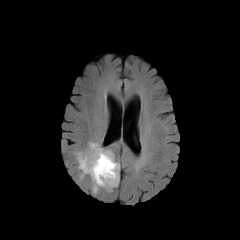
FLAIR magnetic resonance.
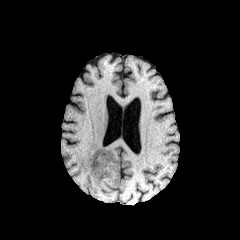
T1-weighted magnetic resonance of the same slice.
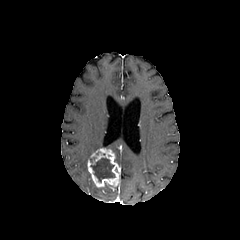
Post-contrast T1-weighted MR image.
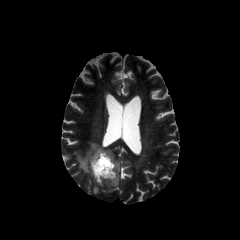
T2-weighted MRI.
Enhancing tumor: region(87, 148, 120, 189).
Edema: region(73, 142, 101, 178).
Non-enhancing tumor core: region(90, 157, 115, 184).